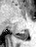

Image size 36x47; Hippocampus; MRI
The posterior hippocampus appears at rect(16, 30, 28, 39).